FLAIR magnetic resonance.
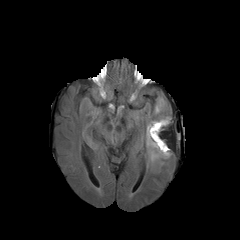
T1-weighted magnetic resonance.
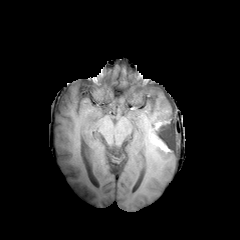
Post-contrast T1-weighted MR.
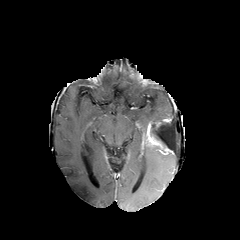
T2-weighted MR.
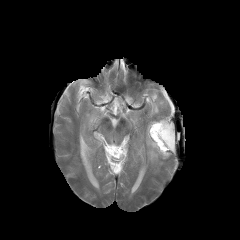
Brain
<segmentation>
  <edema>(left=146, top=140, right=171, bottom=168), (left=143, top=98, right=171, bottom=138), (left=94, top=90, right=111, bottom=99)</edema>
  <non-enhancing_tumor_core>(left=151, top=122, right=172, bottom=153)</non-enhancing_tumor_core>
  <enhancing_tumor>(left=147, top=124, right=169, bottom=154)</enhancing_tumor>
</segmentation>